CT scan slice. Slice index 43.
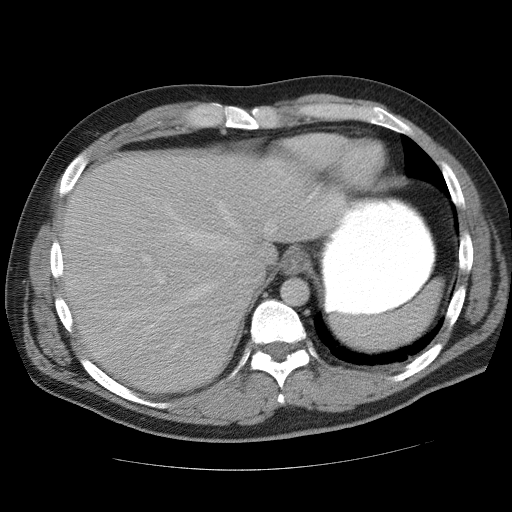

The spleen is at bbox=[330, 281, 441, 351].